Image size 512x512. Image width 500 mm. Computed tomography.

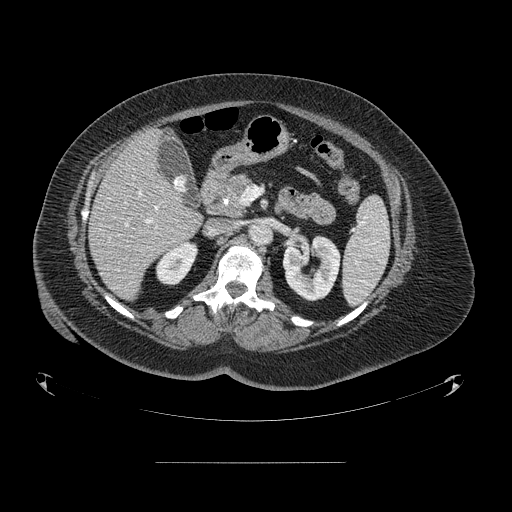

{
  "pancreatic_tumor": [
    "l=217, t=180, r=242, b=208"
  ],
  "pancreas": [
    "l=215, t=175, r=251, b=213"
  ]
}